FLAIR magnetic resonance.
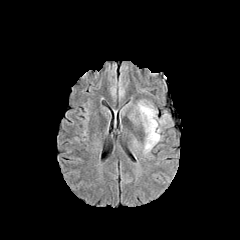
T1-weighted magnetic resonance.
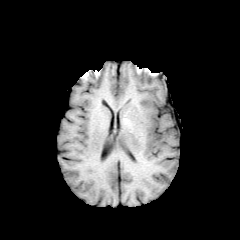
Post-contrast T1-weighted MRI.
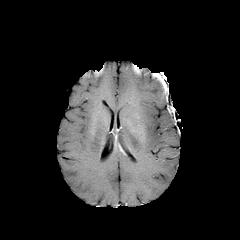
T2-weighted MRI.
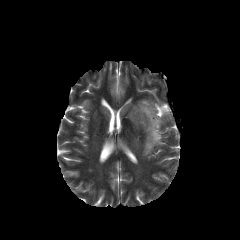
Head.
• edema: bbox(132, 100, 161, 154); bbox(158, 112, 170, 125)